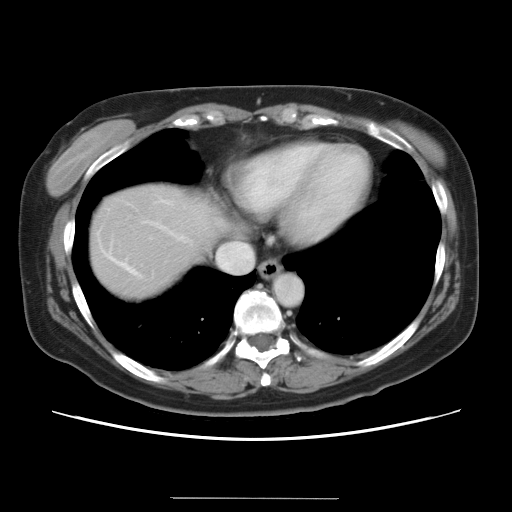
CT
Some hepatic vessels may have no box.
5 hepatic vessel regions appear at box=[161, 201, 168, 203]; box=[97, 231, 136, 275]; box=[152, 223, 168, 231]; box=[175, 235, 184, 240]; box=[143, 222, 147, 222].